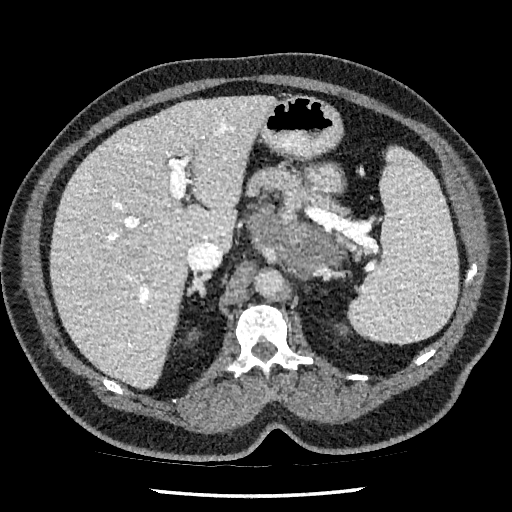
CT scan slice, Image size 512x512

<segmentation>
  <liver>bbox=[50, 97, 274, 387]</liver>
</segmentation>